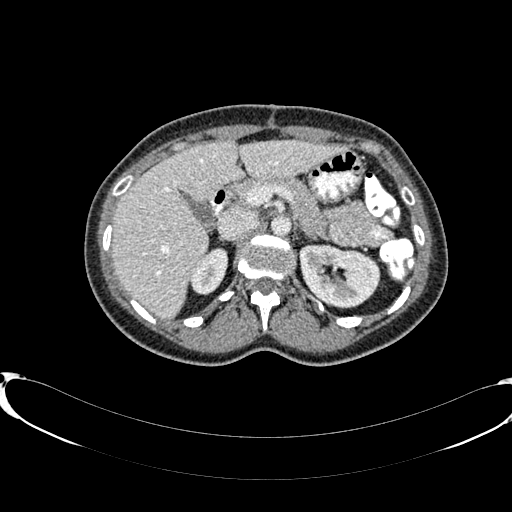 CT image
liver:
  - {"x1": 111, "y1": 141, "x2": 347, "y2": 317}
kidney:
  - {"x1": 301, "y1": 246, "x2": 378, "y2": 306}
  - {"x1": 193, "y1": 250, "x2": 226, "y2": 292}